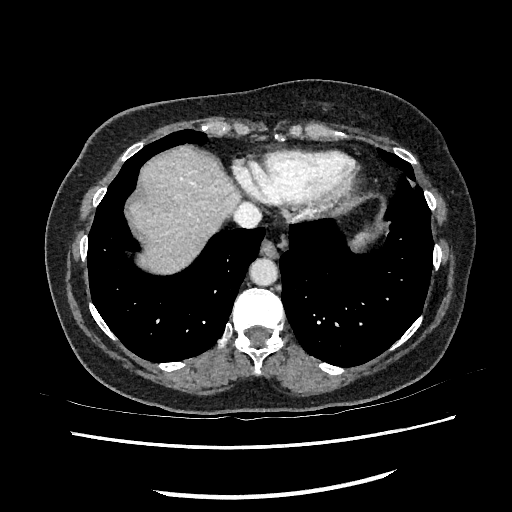 CT scan slice. 512x512 px.
<segmentation>
  <liver>131:147:236:273</liver>
</segmentation>